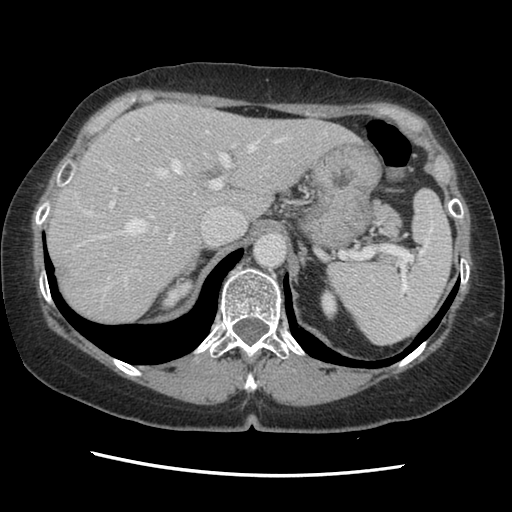 CT; Abdomen
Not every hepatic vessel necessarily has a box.
Principal 15 of 22 hepatic vessel regions = box=[248, 140, 259, 151]; box=[117, 219, 145, 234]; box=[77, 241, 87, 246]; box=[83, 210, 93, 215]; box=[110, 201, 114, 206]; box=[220, 153, 230, 166]; box=[210, 179, 221, 188]; box=[102, 283, 110, 289]; box=[274, 138, 286, 142]; box=[157, 169, 167, 176]; box=[168, 232, 173, 241]; box=[91, 235, 107, 239]; box=[171, 160, 181, 172]; box=[124, 276, 126, 284]; box=[108, 166, 112, 171].